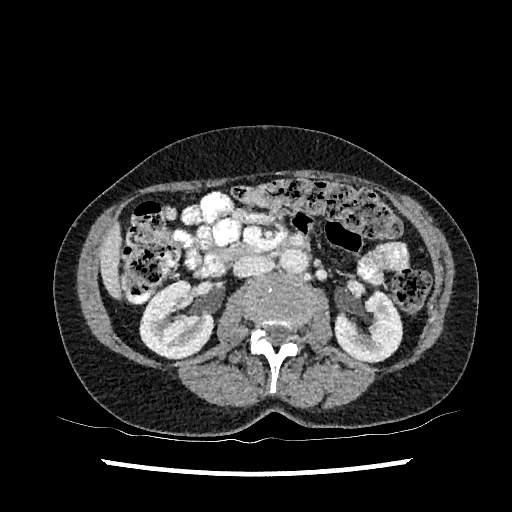 Computed tomography

- liver: bbox=[100, 224, 120, 298]
- kidney: bbox=[335, 292, 401, 361]; bbox=[140, 281, 212, 358]